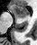 Hippocampus; MR image

The anterior hippocampus lies within box(13, 5, 29, 17).